Field of view 360x360 mm, CT slice, 512x512

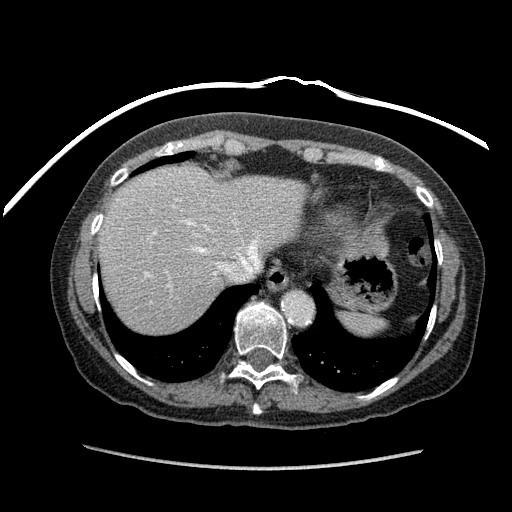

Liver — [99, 164, 302, 333], [354, 225, 371, 234].